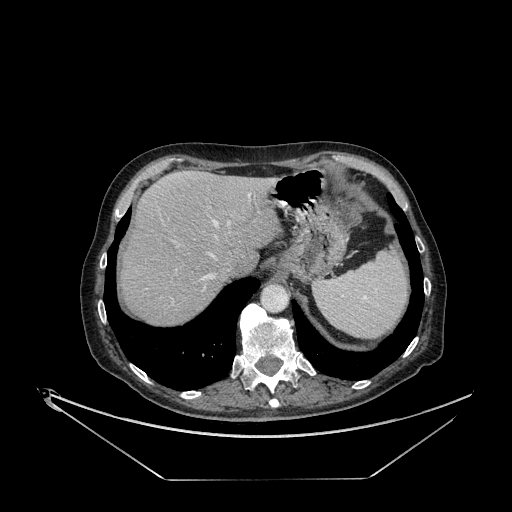

CT slice. Abdomen.
liver:
  - 121, 170, 278, 326